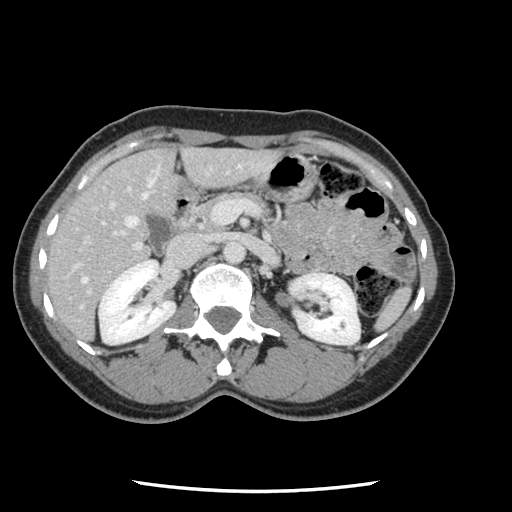 Computed tomography, 512x512, Liver
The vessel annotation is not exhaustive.
Hepatic vessel: bbox=[125, 215, 136, 226]; bbox=[110, 202, 113, 206]; bbox=[134, 243, 139, 248]; bbox=[142, 192, 146, 197]; bbox=[115, 231, 122, 233]; bbox=[82, 276, 86, 281]; bbox=[147, 177, 153, 185].